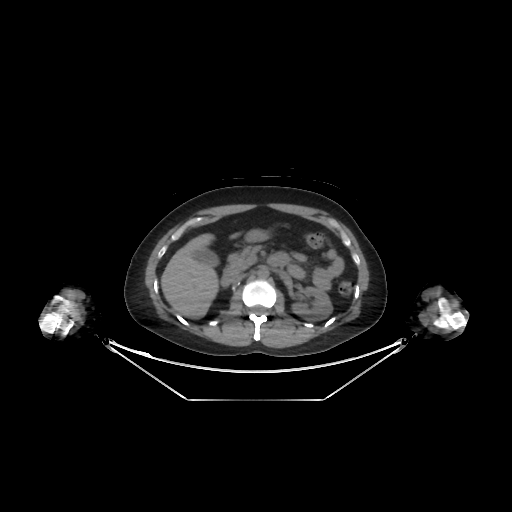
Image size 512x512. Liver. Computed tomography.

* liver: (left=161, top=234, right=222, bottom=318), (left=245, top=230, right=265, bottom=243)
* kidney: (left=291, top=283, right=332, bottom=320)